Abdomen; Computed tomography; 512x512
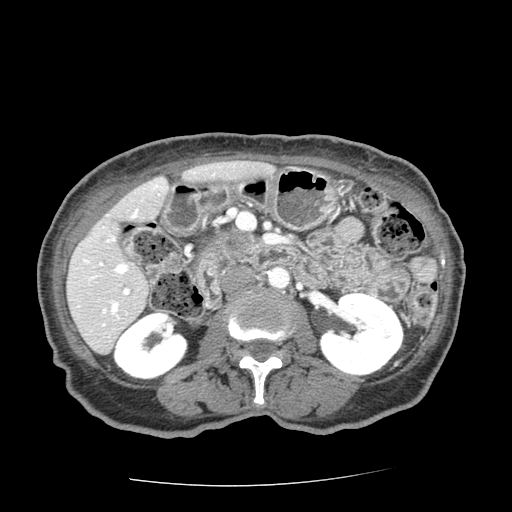 The pancreatic tumor is located at 225,233,249,253. The pancreas is located at 201,229,257,265.